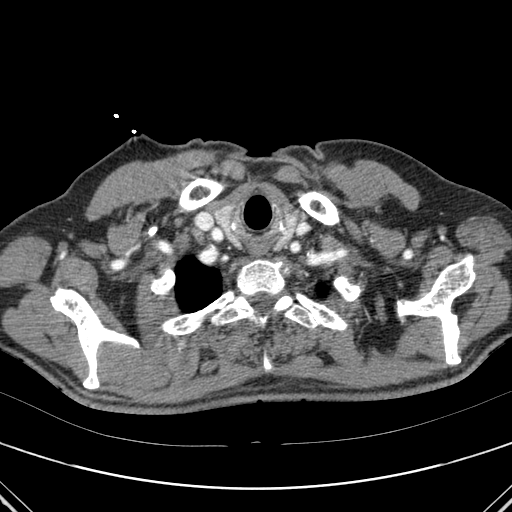
Chest, Computed tomography
Annotated regions:
• bone: 50,288,139,388; 397,255,475,364; 179,178,223,210; 161,260,347,335; 264,355,271,370; 151,268,174,295; 404,250,411,258; 334,276,360,301; 148,226,156,235; 298,191,338,224
• lung: 175,255,221,312; 317,283,327,296